Slice 633 of 733. Image size 512x512. CT. 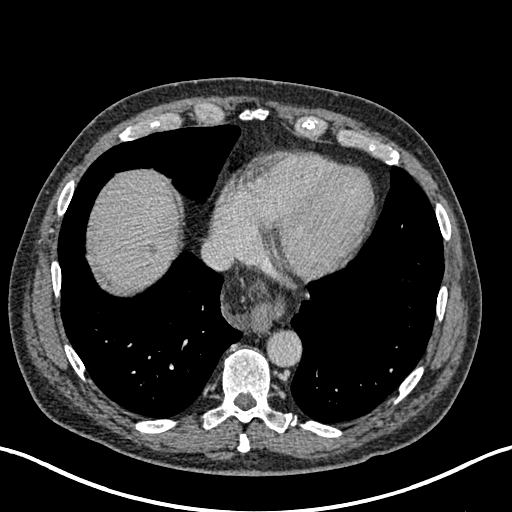 The liver appears at box=[88, 170, 178, 293]. The hepatic lesion is located at box=[148, 244, 156, 253].